Image size 320x320 | Prostate | Slice index 4
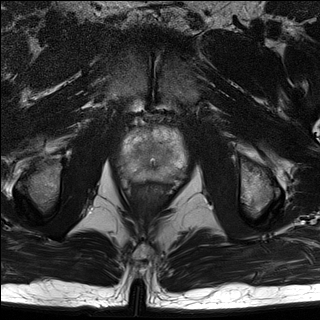
T2-weighted MRI.
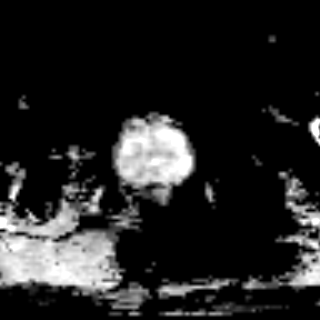
ADC magnetic resonance.
{"prostate_peripheral_zone": ["120, 128, 186, 182"], "prostate_transition_zone": ["134, 128, 172, 168"]}